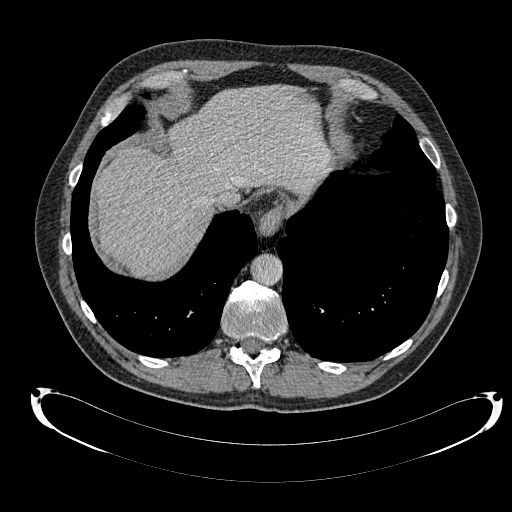 CT image. <segmentation>
  <liver>(97,86,331,276)</liver>
</segmentation>